240x240 px
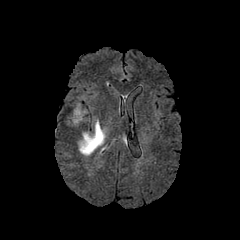
FLAIR magnetic resonance.
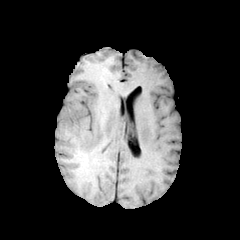
T1-weighted MR image.
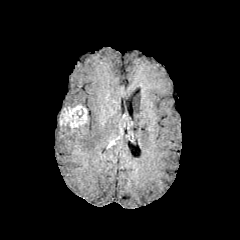
Post-contrast T1-weighted MR image.
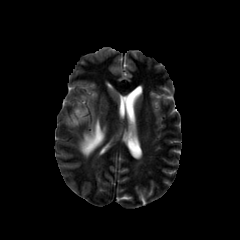
T2-weighted MR image.
The edema appears at box(78, 117, 107, 157). The enhancing tumor is located at box(60, 107, 85, 127). The non-enhancing tumor core appears at box(73, 110, 83, 117).